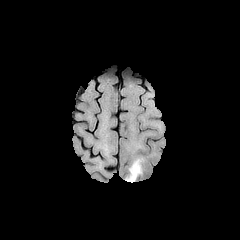
FLAIR MRI.
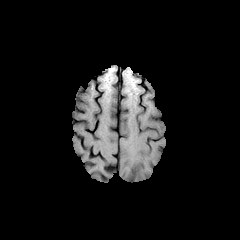
T1-weighted MR image.
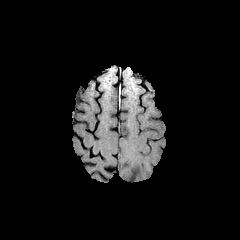
Same slice, post-contrast T1-weighted magnetic resonance.
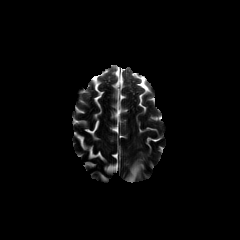
Same slice, T2-weighted MR image.
Brain
The edema is bounded by bbox(125, 160, 141, 182).